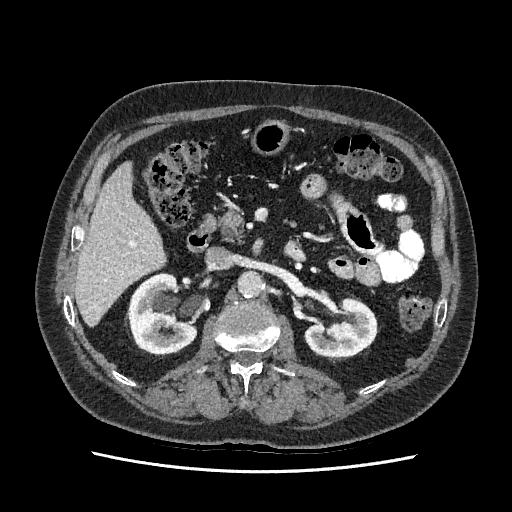
Liver; CT scan slice
{
  "liver": [
    "[76, 163, 165, 326]"
  ],
  "kidney": [
    "[129, 274, 196, 353]",
    "[306, 296, 376, 356]"
  ]
}